Image size 240x240
FLAIR MRI.
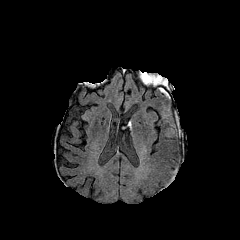
T1-weighted MR image.
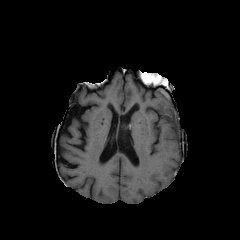
Post-contrast T1-weighted MR.
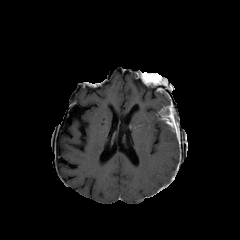
T2-weighted MR image.
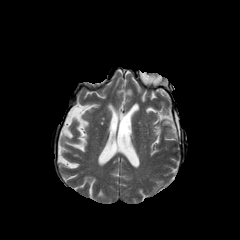
- non-enhancing tumor core: region(142, 74, 163, 93)
- edema: region(165, 127, 173, 138)
- enhancing tumor: region(162, 108, 179, 137)